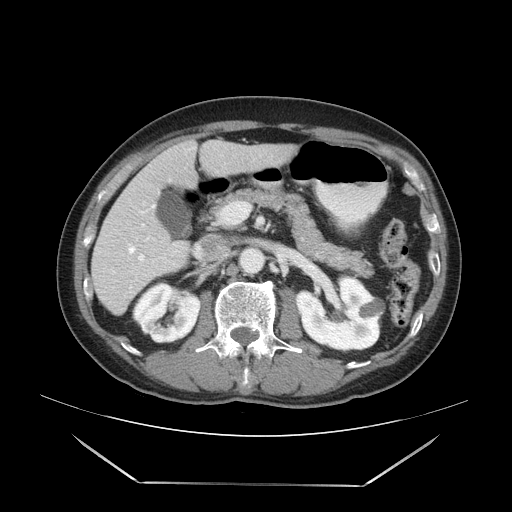
Computed tomography. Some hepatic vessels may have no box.
hepatic_vessel:
  - 138 255 144 261